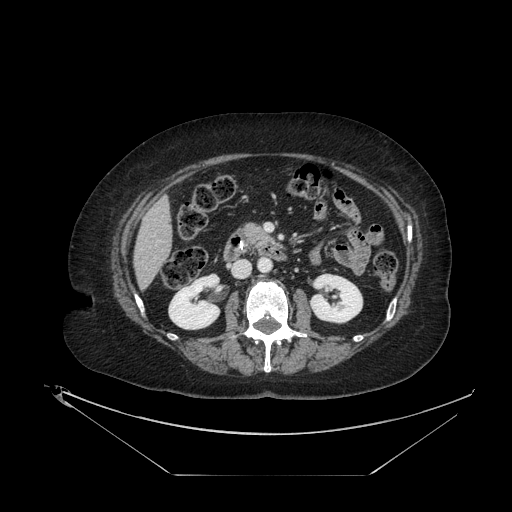
CT slice
pancreas:
  - 243 223 273 249